Slice 125/155, 240x240 px
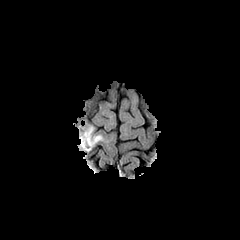
FLAIR magnetic resonance.
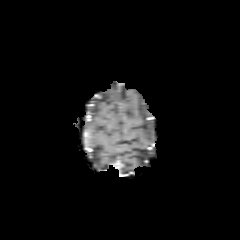
T1-weighted MR image.
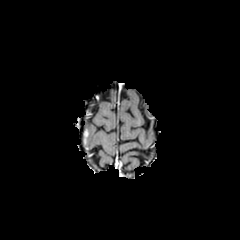
Post-contrast T1-weighted MR image of the same slice.
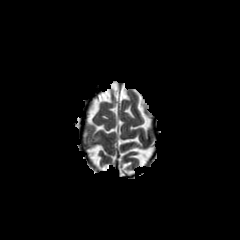
T2-weighted magnetic resonance of the same slice.
edema: 82, 127, 101, 151